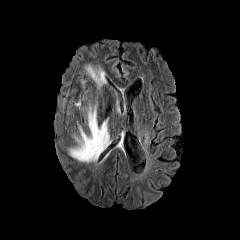
FLAIR MR image.
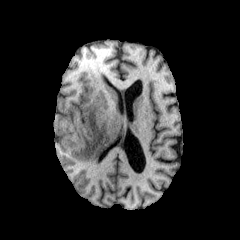
T1-weighted MR image.
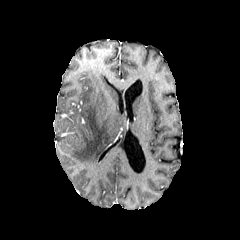
Post-contrast T1-weighted magnetic resonance.
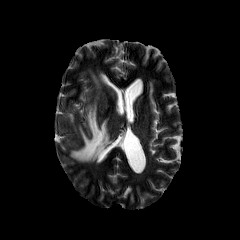
T2-weighted MR.
Image size 240x240 | Brain
Edema = 86:67:106:90, 68:101:112:162.